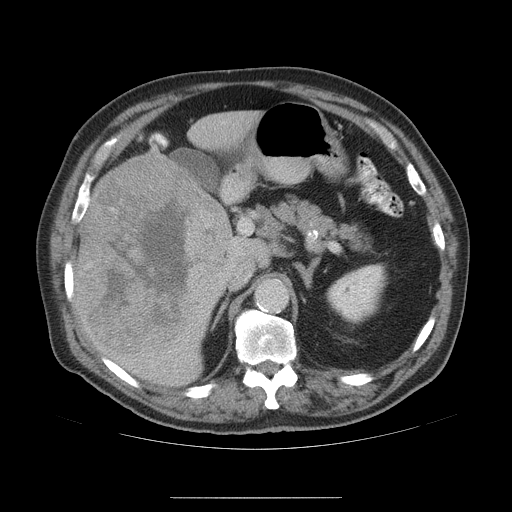 Liver; CT scan slice
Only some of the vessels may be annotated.
Liver tumor = bbox(76, 154, 230, 352).